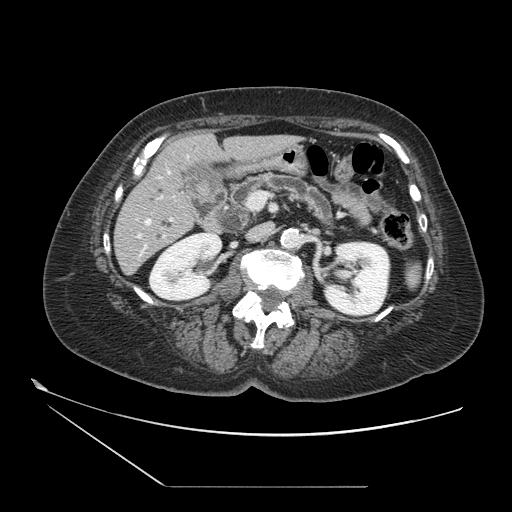

CT; Abdomen
The pancreas appears at [x1=231, y1=174, x2=332, y2=225].